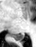 MRI slice | Medial temporal lobe
Segmented structures:
* posterior hippocampus: bbox=[13, 33, 24, 40]